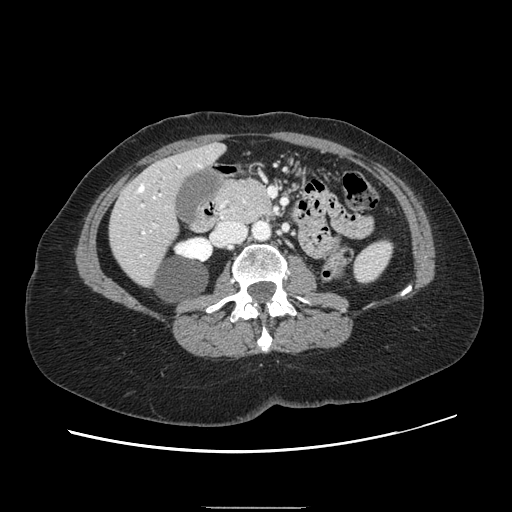 Abdomen. CT image.

Findings:
• pancreas: region(217, 178, 272, 223)